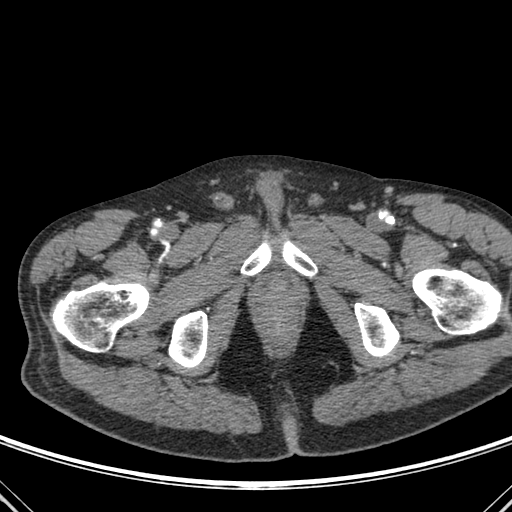 CT slice
6 bone regions are located at 241:241:274:275, 52:282:151:352, 412:268:504:334, 169:311:207:367, 354:303:399:356, 282:239:317:276.